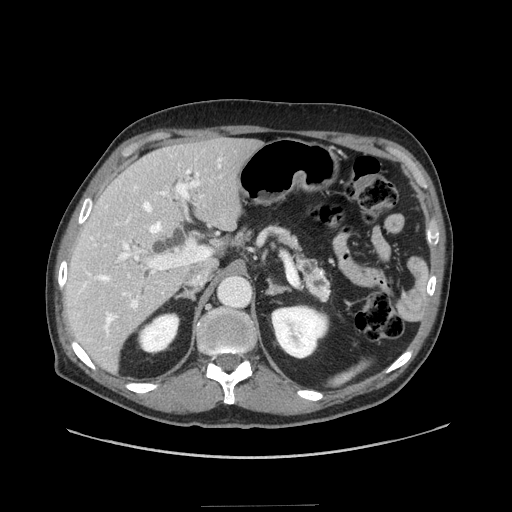

CT scan slice

Pancreas: bounding box {"x1": 286, "y1": 236, "x2": 329, "y2": 299}.